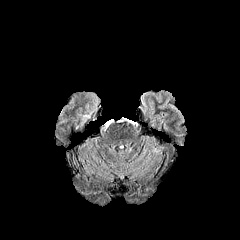
FLAIR MR.
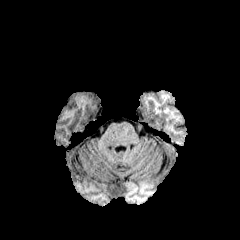
T1-weighted MRI of the same slice.
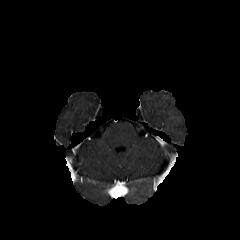
Post-contrast T1-weighted MR image.
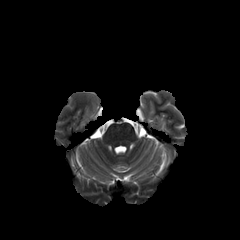
T2-weighted MR image.
Head
The edema is located at [88, 99, 98, 117].